CT scan slice | Field of view 364 mm wide, 2.50 mm slice spacing 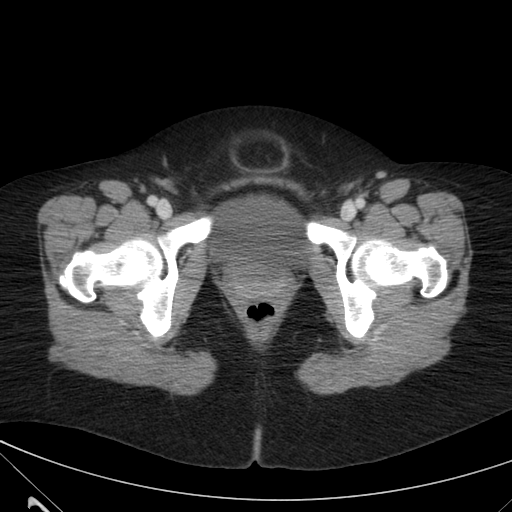

{"urinary_bladder": ["(left=201, top=194, right=309, bottom=272)"]}